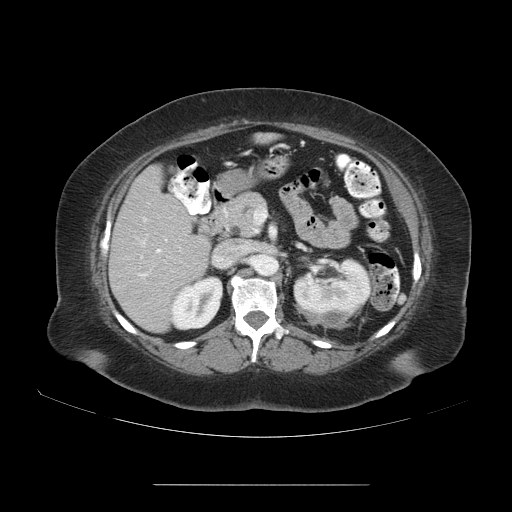 CT scan slice. 512x512 px. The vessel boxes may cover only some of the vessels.
hepatic vessel: (255, 213, 264, 219), (156, 249, 159, 251), (142, 218, 145, 220), (141, 241, 143, 244), (138, 274, 144, 276)